CT scan slice. 512x512 px. 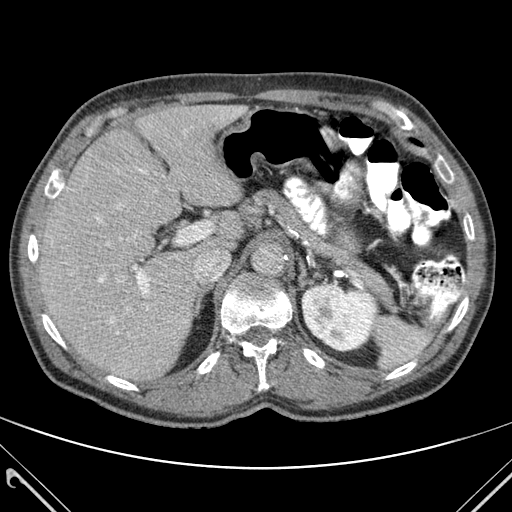
Annotated regions:
* bone: 304,349,324,367; 436,156,452,182; 42,315,64,346; 449,298,467,329; 221,281,291,334; 45,170,63,201; 386,362,415,378; 107,376,137,389; 464,215,473,239; 28,234,37,261; 198,352,219,373; 241,339,276,389
* kidney: 303,285,375,350
* liver: 192,248,201,257; 40,105,248,384; 201,211,241,250